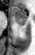 MRI slice.

posterior hippocampus: [x1=19, y1=24, x2=24, y2=25] | anterior hippocampus: [x1=12, y1=6, x2=27, y2=23]